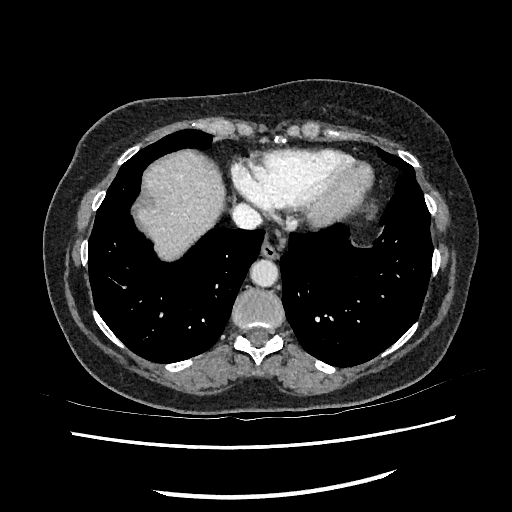
Abdomen | 512x512 px | CT slice

Liver = box(142, 151, 223, 258).